Slice index 120
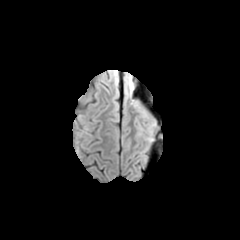
FLAIR MR.
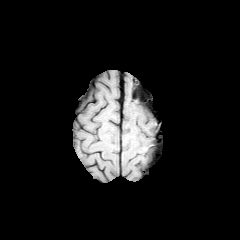
T1-weighted magnetic resonance of the same slice.
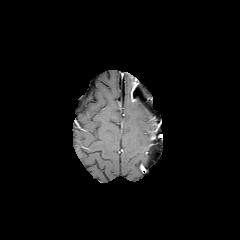
Same slice, post-contrast T1-weighted MR image.
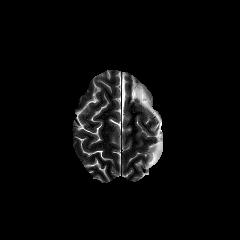
T2-weighted MRI of the same slice.
{"edema": ["x1=140, y1=126, x2=153, y2=139", "x1=144, y1=113, x2=151, y2=124"]}